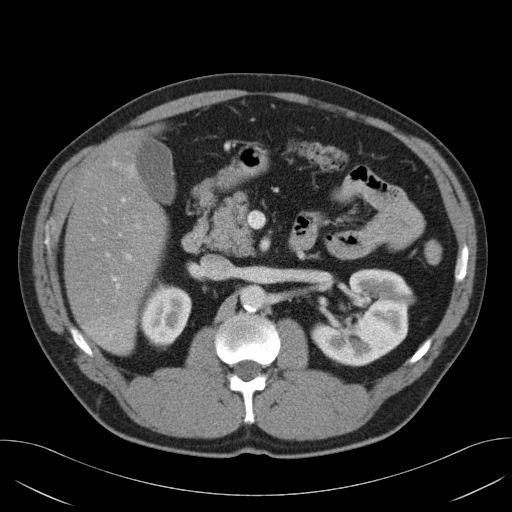

CT slice.

pancreas:
  - left=205, top=190, right=256, bottom=258